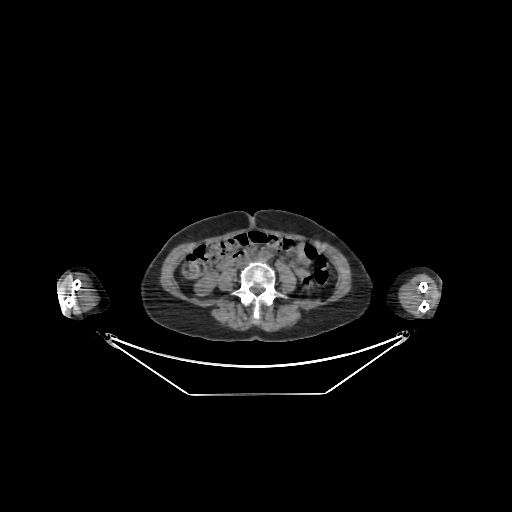
CT image | Abdomen
{"kidney": ["(195,269,218,295)"]}